Brain, Field of view 240 mm wide, 1.00 mm slice spacing, Slice index 45
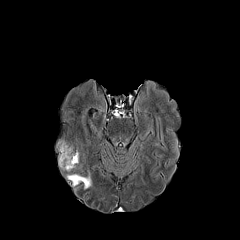
FLAIR MR.
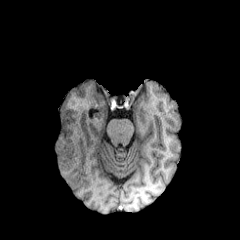
T1-weighted MR of the same slice.
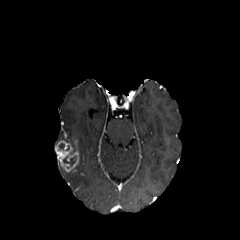
Post-contrast T1-weighted MR image of the same slice.
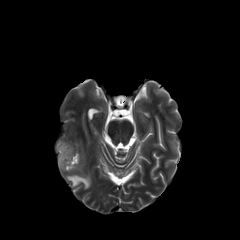
T2-weighted MR.
non-enhancing tumor core: region(62, 156, 75, 169) | edema: region(67, 172, 91, 189) | enhancing tumor: region(55, 140, 77, 171)